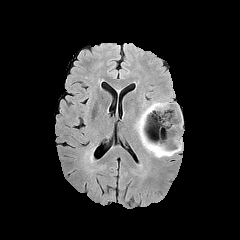
FLAIR magnetic resonance.
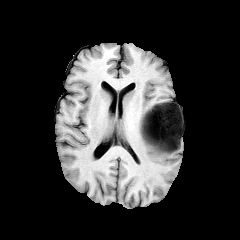
T1-weighted MR of the same slice.
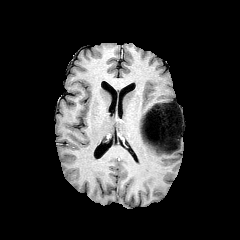
Post-contrast T1-weighted magnetic resonance of the same slice.
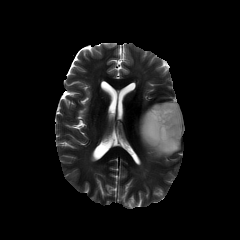
T2-weighted magnetic resonance of the same slice.
Image size 240x240
<segmentation>
  <edema>bbox(137, 102, 183, 157)</edema>
  <non-enhancing_tumor_core>bbox(153, 103, 180, 151)</non-enhancing_tumor_core>
</segmentation>